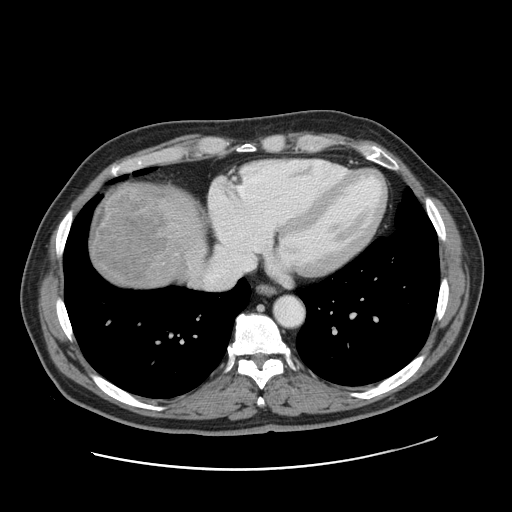 CT image | Liver | Image size 512x512
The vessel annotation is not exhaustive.
Liver tumor — l=92, t=185, r=163, b=279.